Slice 91/155; Image size 240x240; Head
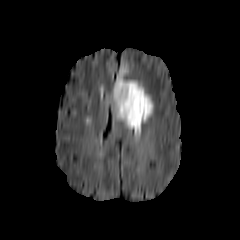
FLAIR MRI.
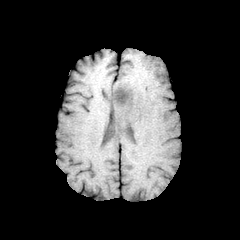
T1-weighted magnetic resonance of the same slice.
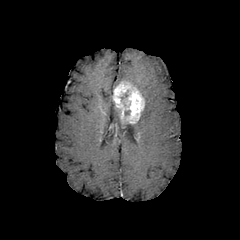
Post-contrast T1-weighted MRI of the same slice.
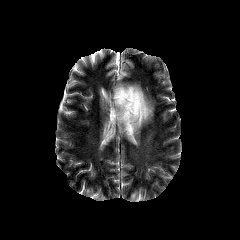
T2-weighted MR image.
edema: box=[114, 66, 127, 88]; box=[114, 81, 154, 135] | enhancing tumor: box=[112, 82, 144, 123]